MRI slice.
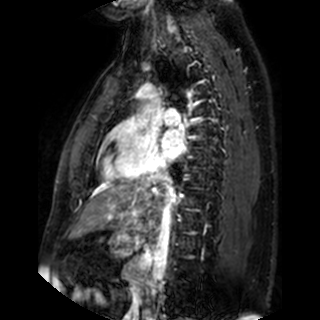
Left atrium at bbox(161, 129, 184, 160).